Slice 69 of 155; Brain
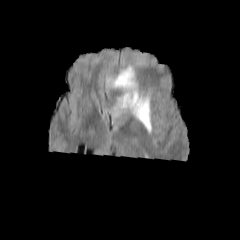
FLAIR magnetic resonance.
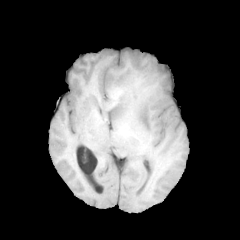
T1-weighted magnetic resonance.
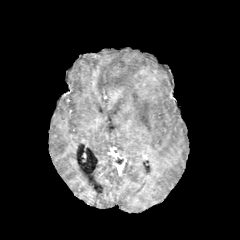
Post-contrast T1-weighted magnetic resonance of the same slice.
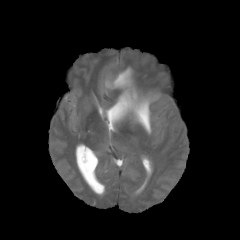
T2-weighted MR.
edema:
  - 106,67,159,131